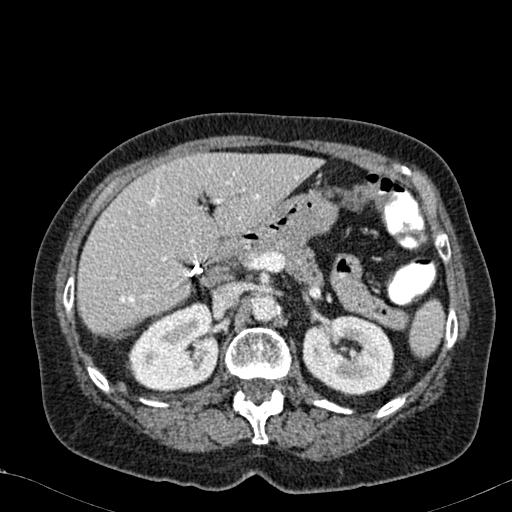

CT. Image size 512x512.

Kidney — <box>130,303,217,390</box>, <box>303,316,393,394</box>.
Liver — <box>78,153,322,334</box>.